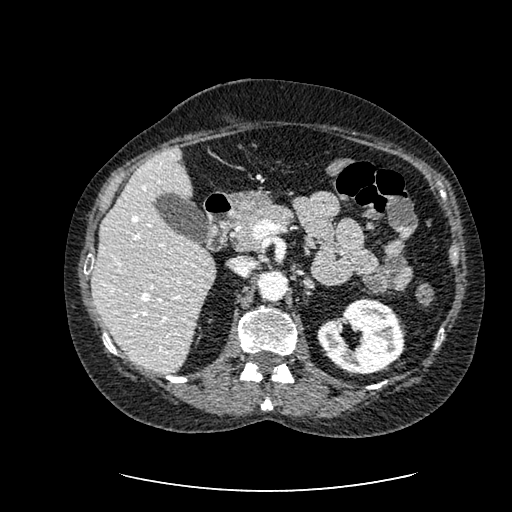 Abdomen, CT slice
kidney: bbox(318, 299, 403, 373) | liver: bbox(92, 149, 214, 371) | liver lesion: bbox(177, 159, 184, 167)